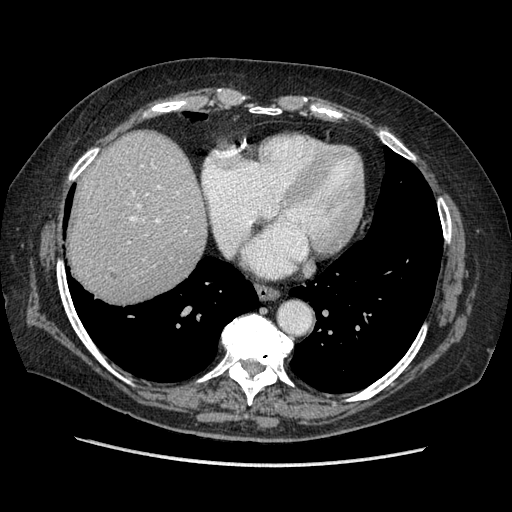 512x512 px; CT scan slice
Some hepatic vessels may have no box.
{"hepatic_vessel": ["<bbox>131, 217, 133, 219</bbox>", "<bbox>137, 204, 139, 205</bbox>"]}